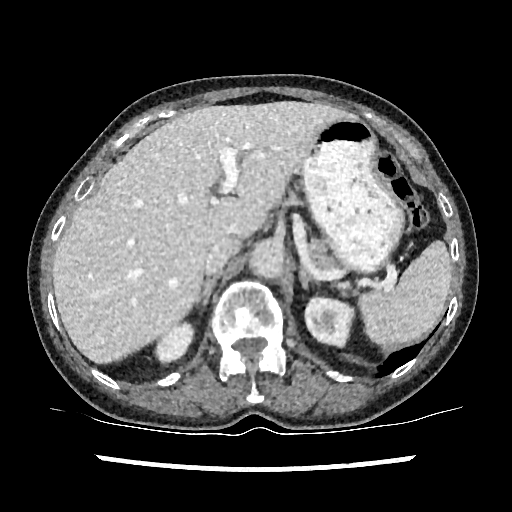

CT scan slice
kidney: {"x1": 159, "y1": 326, "x2": 190, "y2": 358}, {"x1": 307, "y1": 299, "x2": 348, "y2": 343} | liver: {"x1": 53, "y1": 102, "x2": 351, "y2": 362}